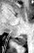 Magnetic resonance.
The posterior hippocampus is bounded by left=13, top=34, right=26, bottom=45.